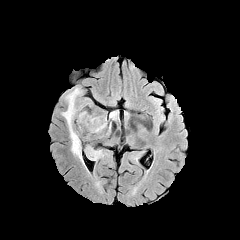
FLAIR MR.
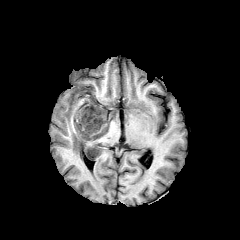
T1-weighted MRI of the same slice.
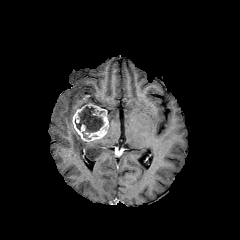
Same slice, post-contrast T1-weighted MR image.
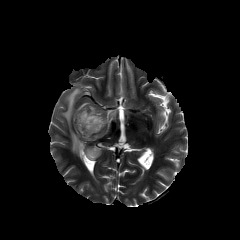
Same slice, T2-weighted magnetic resonance.
Head, Image size 240x240
<segmentation>
  <non-enhancing_tumor_core>75,104,104,131</non-enhancing_tumor_core>
  <edema>109,110,118,120; 85,146,104,160; 61,86,83,163</edema>
  <enhancing_tumor>72,103,108,141</enhancing_tumor>
</segmentation>